Field of view 240x240 mm | Head | Image size 240x240
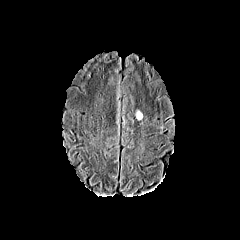
FLAIR magnetic resonance.
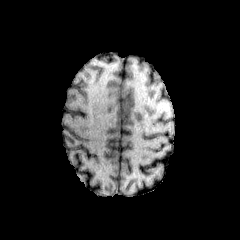
T1-weighted magnetic resonance of the same slice.
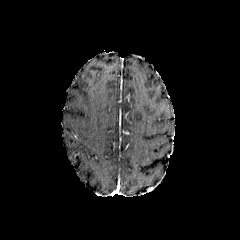
Post-contrast T1-weighted MR image.
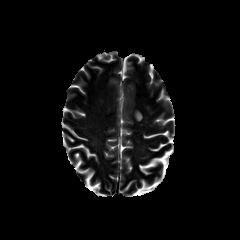
T2-weighted MRI.
The edema lies within bbox(134, 109, 143, 120).